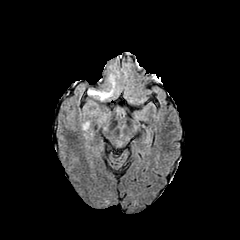
FLAIR MR.
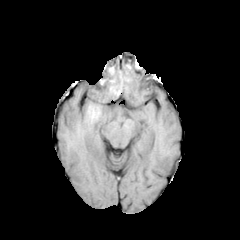
T1-weighted MR.
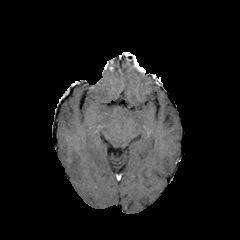
Post-contrast T1-weighted magnetic resonance.
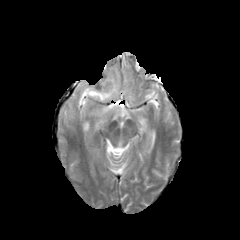
Same slice, T2-weighted magnetic resonance.
{
  "edema": [
    "[88, 76, 115, 100]"
  ]
}